512x512; CT slice; Slice 640/908; Liver

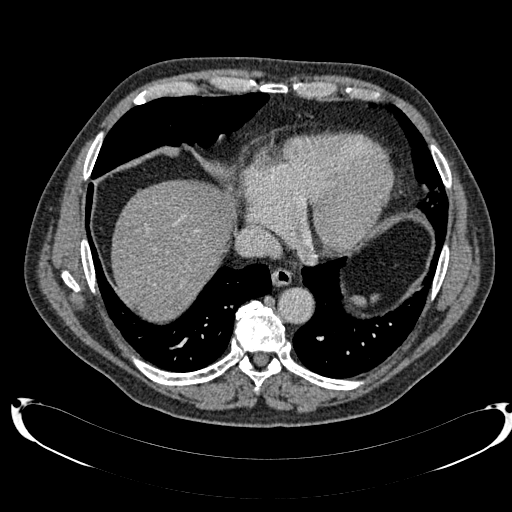
The liver is located at 111,180,235,320.